FLAIR MR.
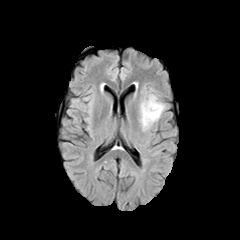
T1-weighted MR.
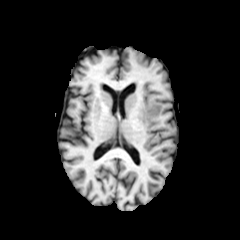
Post-contrast T1-weighted magnetic resonance.
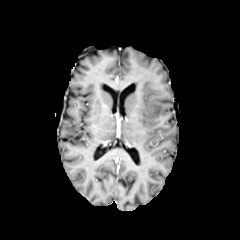
T2-weighted MRI.
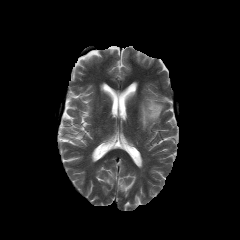
Brain; 240x240
<segmentation>
  <edema>(x1=141, y1=97, x2=163, y2=127)</edema>
</segmentation>